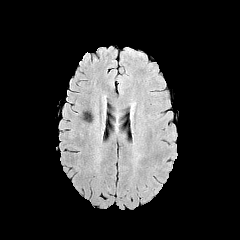
FLAIR MR image.
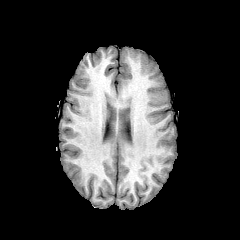
Same slice, T1-weighted magnetic resonance.
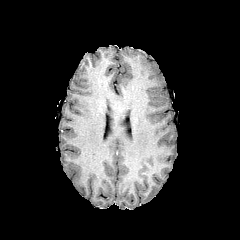
Same slice, post-contrast T1-weighted MR.
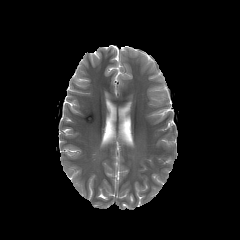
Same slice, T2-weighted magnetic resonance.
Edema: bounding box x1=125, y1=48, x2=140, y2=56.